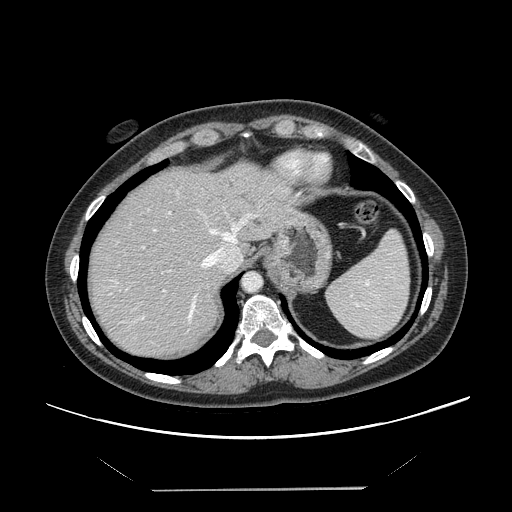 CT image; Abdomen
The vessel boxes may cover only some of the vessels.
* hepatic vessel: (left=196, top=207, right=258, bottom=272), (left=114, top=281, right=117, bottom=282), (left=163, top=290, right=166, bottom=292), (left=142, top=246, right=144, bottom=248), (left=168, top=211, right=170, bottom=214), (left=188, top=301, right=194, bottom=320), (left=153, top=229, right=156, bottom=231), (left=139, top=316, right=143, bottom=319)